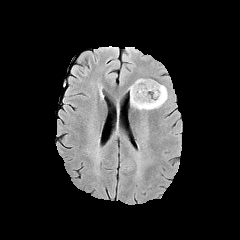
FLAIR MR.
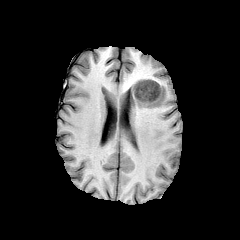
Same slice, T1-weighted MR.
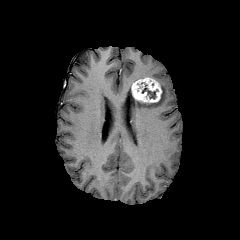
Post-contrast T1-weighted MR image.
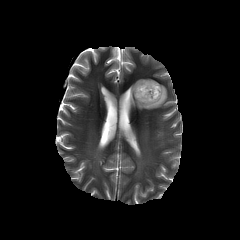
Same slice, T2-weighted MR.
enhancing_tumor:
  - box=[131, 77, 161, 102]
non-enhancing_tumor_core:
  - box=[137, 82, 158, 99]
edema:
  - box=[128, 84, 168, 109]